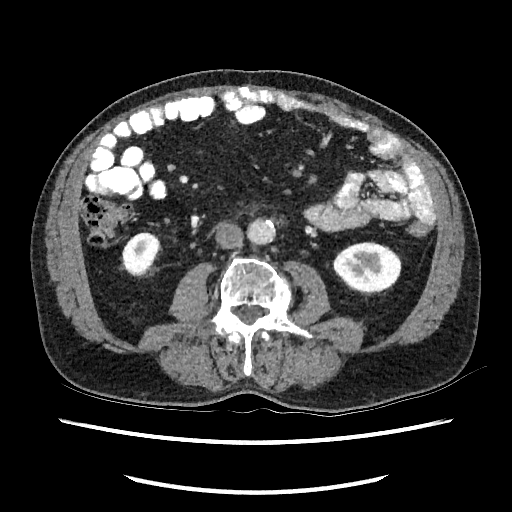
Image size 512x512; CT image
2 kidney regions appear at bbox=[333, 242, 400, 292]; bbox=[122, 233, 160, 275].